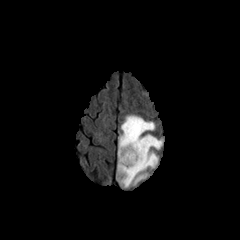
FLAIR MRI.
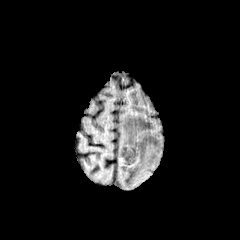
T1-weighted MR image.
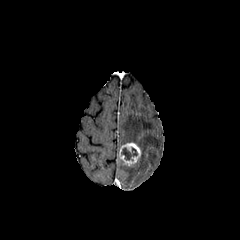
Post-contrast T1-weighted MR image of the same slice.
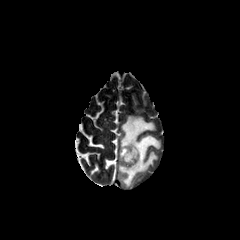
Same slice, T2-weighted MR.
Brain
Non-enhancing tumor core: bounding box [121,148,131,160].
Edema: bounding box [118,115,162,188].
Enhancing tumor: bounding box [118,143,141,165].